FLAIR magnetic resonance.
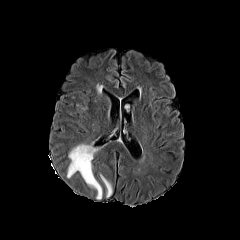
T1-weighted MRI.
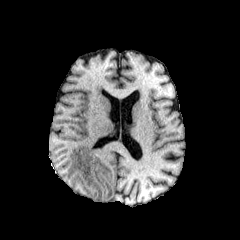
Post-contrast T1-weighted MR image.
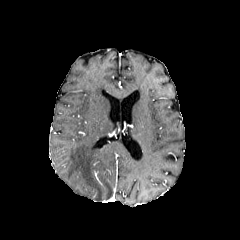
T2-weighted magnetic resonance.
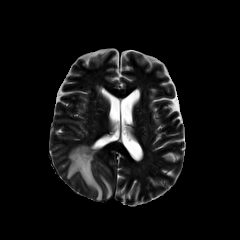
Head
Edema = box(100, 175, 111, 198); box(67, 143, 103, 198).